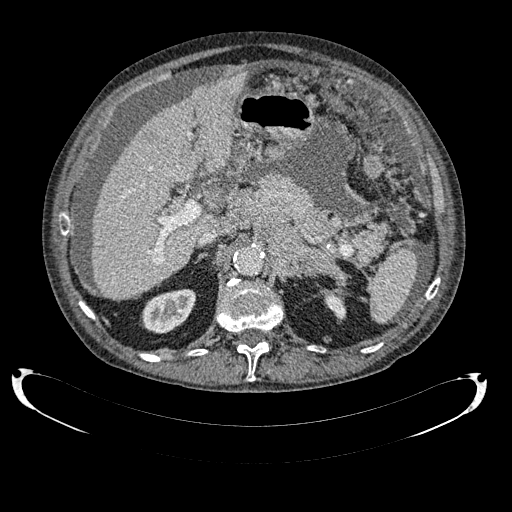 Computed tomography. Liver. 512x512 px.

The liver appears at (92,71,248,298). 2 kidney regions are located at (143,289,195,332), (325,293,345,318).